CT image, Field of view 388x388 mm, Slice 41/99

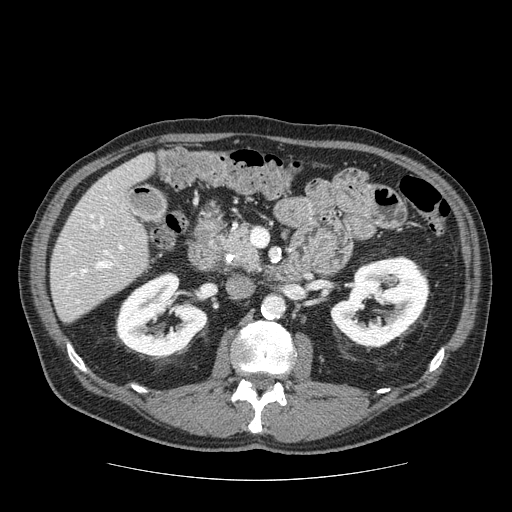 * pancreatic tumor: box=[229, 241, 252, 257]
* pancreas: box=[225, 221, 261, 272]